FLAIR MR.
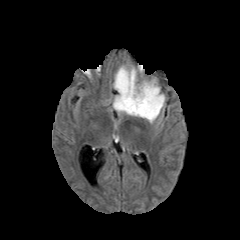
T1-weighted magnetic resonance.
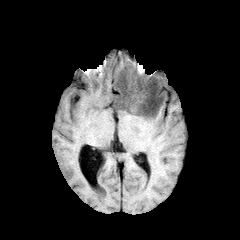
Post-contrast T1-weighted magnetic resonance.
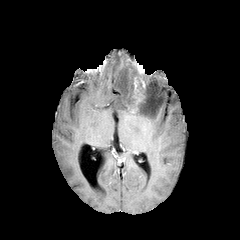
T2-weighted magnetic resonance.
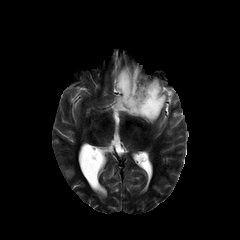
240x240 px | Head
non-enhancing tumor core: region(147, 94, 157, 106); region(126, 77, 141, 113) | edema: region(110, 63, 167, 125)